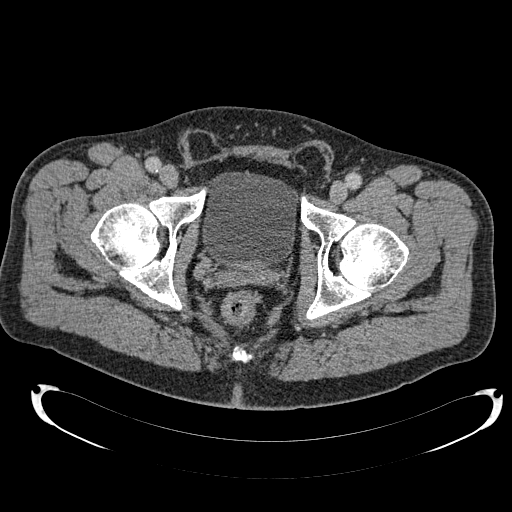 CT slice, Lower abdomen

urinary bladder: [x1=202, y1=171, x2=297, y2=270]